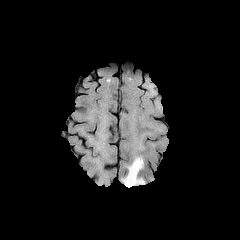
FLAIR MR image.
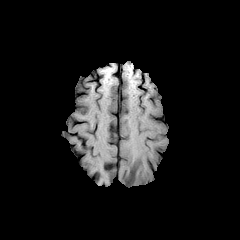
T1-weighted MR image.
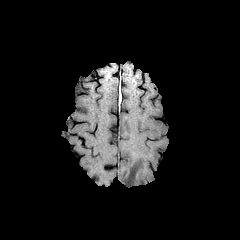
Same slice, post-contrast T1-weighted MR.
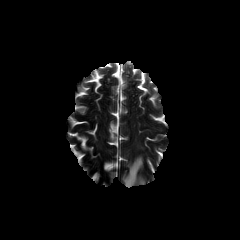
Same slice, T2-weighted MR.
Brain | 240x240 px
The edema is at [x1=123, y1=158, x2=144, y2=187].